Slice 58/89 | Computed tomography | 512x512 px 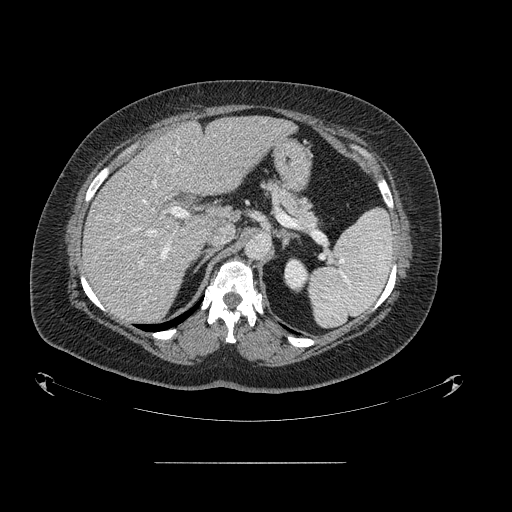
The pancreas is located at 263, 180, 317, 229.